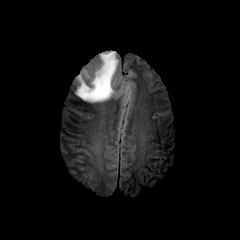
FLAIR MR image.
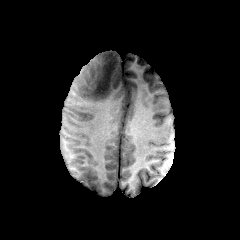
T1-weighted MRI of the same slice.
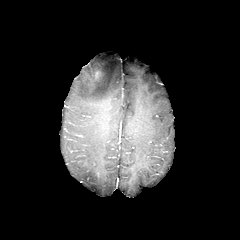
Post-contrast T1-weighted MR image.
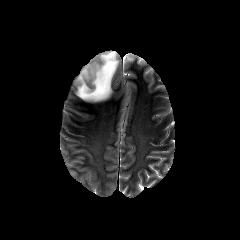
Same slice, T2-weighted MR.
Brain
- edema: left=75, top=51, right=118, bottom=102